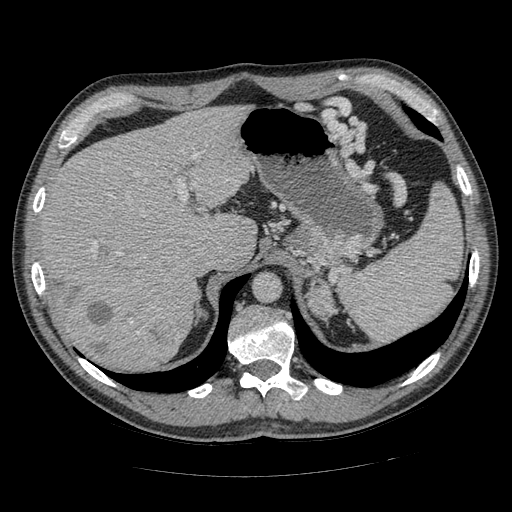
512x512 | Computed tomography

Findings:
• pancreatic tumor: [x1=308, y1=285, x2=332, y2=317]